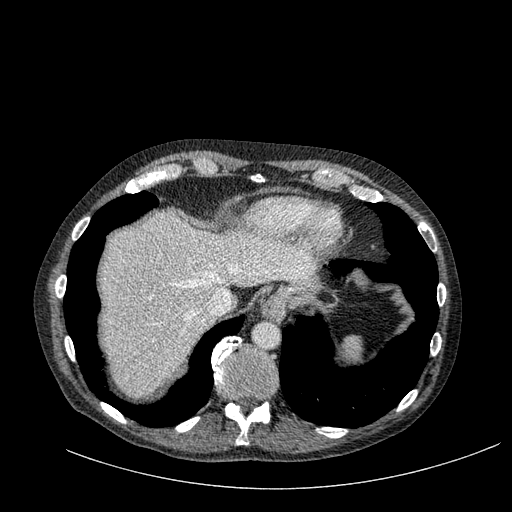 CT image, 512x512
The liver lies within 100:212:317:396.